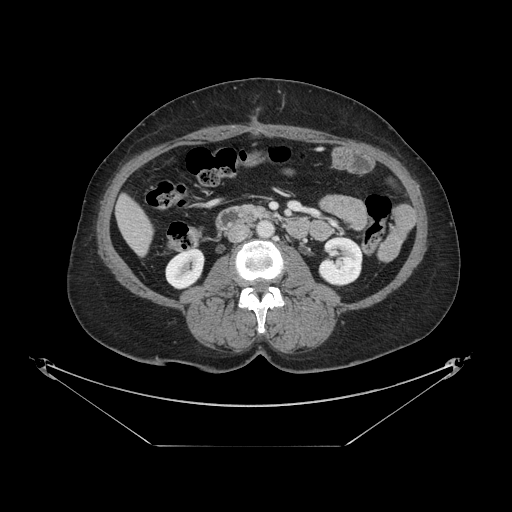

512x512 px, Abdomen, CT slice
The pancreas is bounded by [254, 207, 265, 216].